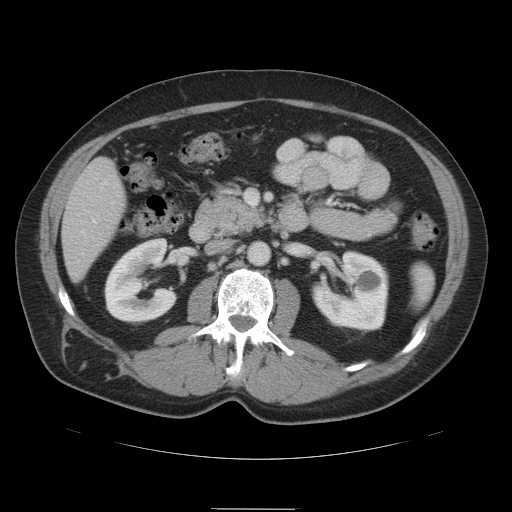
CT scan slice | Abdomen

Pancreas = 203, 194, 268, 238.